Slice 101/155 | 240x240 px
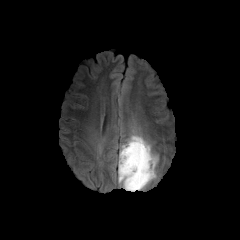
FLAIR MR.
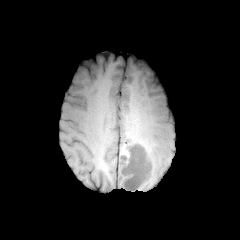
T1-weighted magnetic resonance.
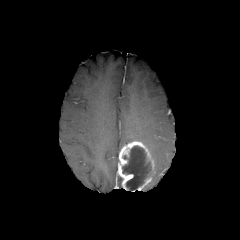
Post-contrast T1-weighted MR image.
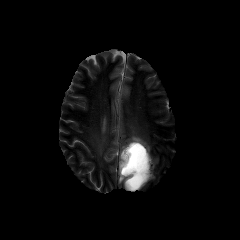
T2-weighted MR.
The enhancing tumor appears at l=118, t=141, r=155, b=190. The edema is located at l=118, t=127, r=159, b=167. The non-enhancing tumor core appears at l=122, t=145, r=151, b=190.